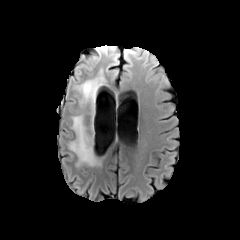
FLAIR MRI.
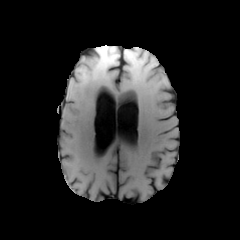
T1-weighted magnetic resonance.
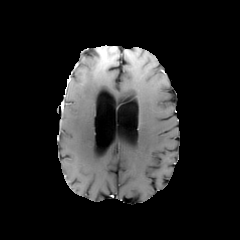
Post-contrast T1-weighted MR image.
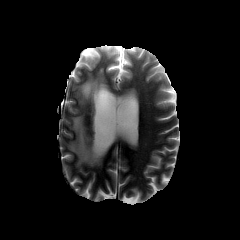
Same slice, T2-weighted MR.
Head
3 edema regions are located at l=124, t=51, r=140, b=75; l=74, t=56, r=117, b=117; l=69, t=114, r=100, b=166. The enhancing tumor appears at l=97, t=48, r=117, b=63. The non-enhancing tumor core is bounded by l=92, t=50, r=103, b=63.